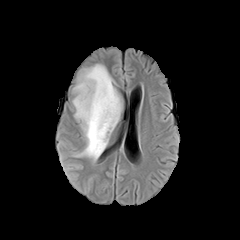
FLAIR magnetic resonance.
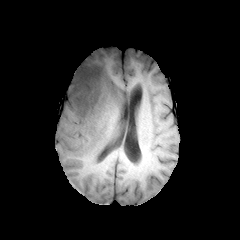
T1-weighted MR image.
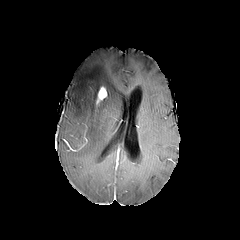
Post-contrast T1-weighted MR image.
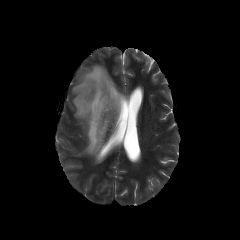
T2-weighted MRI.
Head.
non-enhancing_tumor_core:
  - left=92, top=86, right=102, bottom=105
  - left=93, top=70, right=101, bottom=81
edema:
  - left=72, top=64, right=122, bottom=161
enhancing_tumor:
  - left=96, top=86, right=106, bottom=102